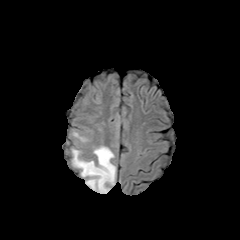
FLAIR MRI.
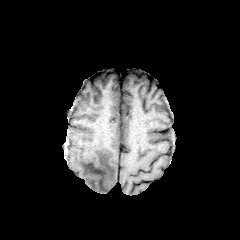
Same slice, T1-weighted MRI.
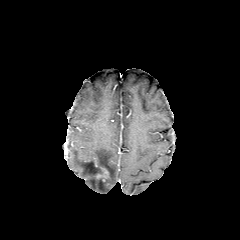
Same slice, post-contrast T1-weighted magnetic resonance.
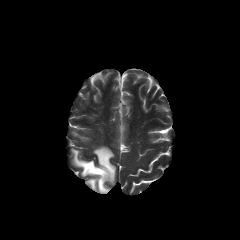
T2-weighted magnetic resonance.
Brain
enhancing tumor: 96 168 107 181 | non-enhancing tumor core: 91 178 105 191, 84 161 112 177 | edema: 73 132 87 141, 70 146 116 193